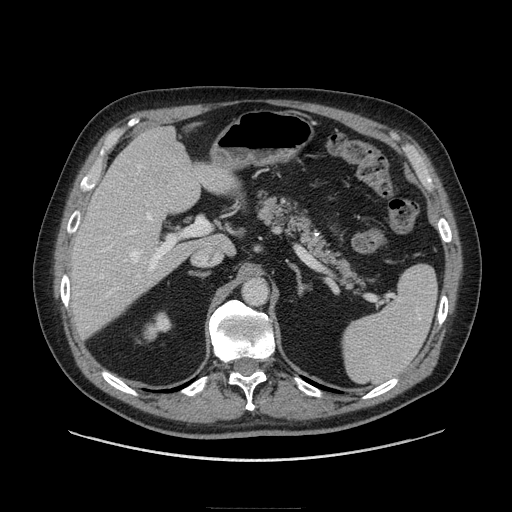 CT, Abdomen
The pancreas is located at box=[254, 190, 366, 290].